Abdomen | 512x512 | Computed tomography
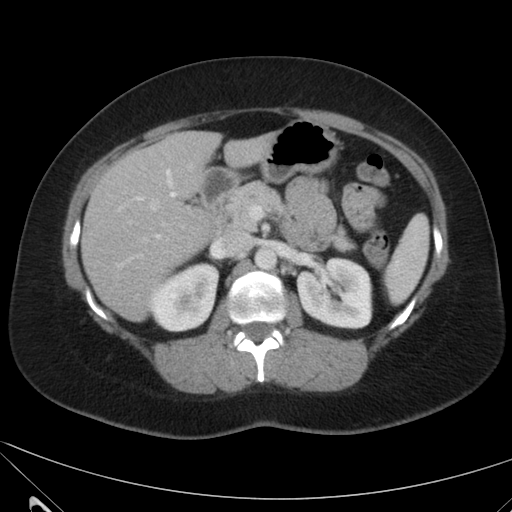 kidney:
  - (x1=298, y1=259, x2=370, y2=327)
  - (x1=152, y1=265, x2=216, y2=329)
liver:
  - (x1=81, y1=132, x2=221, y2=320)
  - (x1=224, y1=134, x2=271, y2=167)